Slice index 512 | CT slice

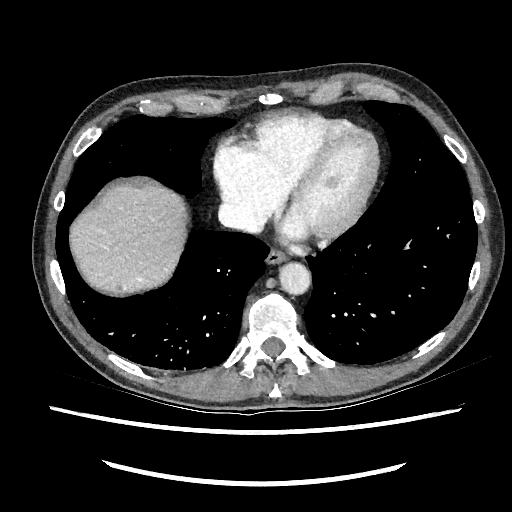 {
  "liver": [
    "box(70, 184, 185, 290)"
  ]
}